Slice 399/836, 512x512, CT slice
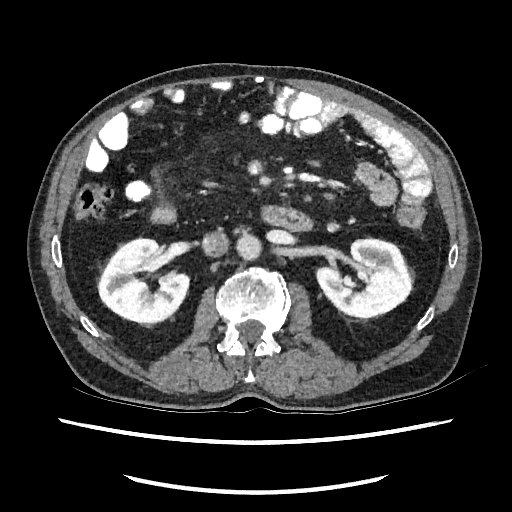

2 kidney regions are bounded by {"x1": 316, "y1": 238, "x2": 413, "y2": 318}, {"x1": 97, "y1": 237, "x2": 189, "y2": 327}.